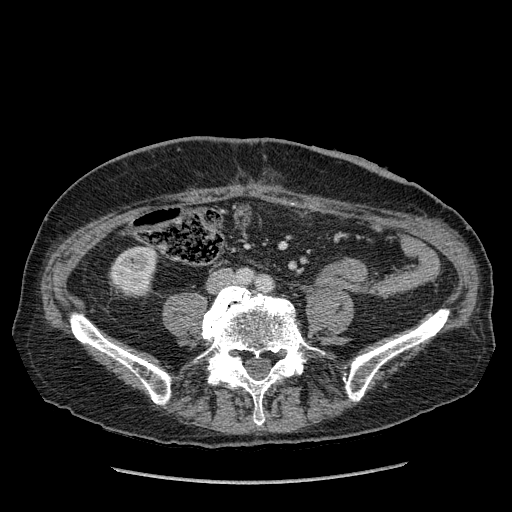

CT image | 512x512

kidney:
  - box=[111, 247, 156, 294]